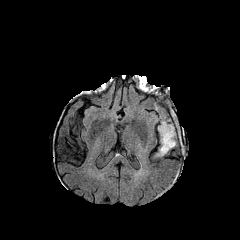
FLAIR MR image.
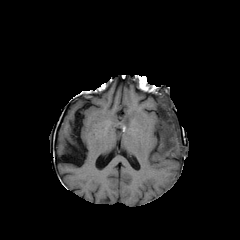
Same slice, T1-weighted MR.
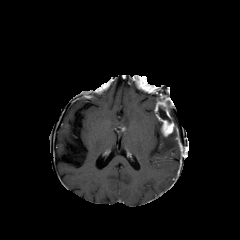
Same slice, post-contrast T1-weighted MR image.
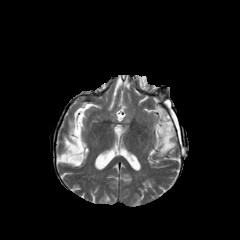
T2-weighted MR.
240x240. Brain.
Segmented structures:
• non-enhancing tumor core: l=158, t=88, r=175, b=124; l=158, t=120, r=183, b=149
• enhancing tumor: l=156, t=95, r=170, b=115; l=157, t=112, r=176, b=136
• edema: l=154, t=135, r=177, b=157